Magnetic resonance. 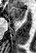

The anterior hippocampus appears at rect(9, 7, 25, 20).